CT slice
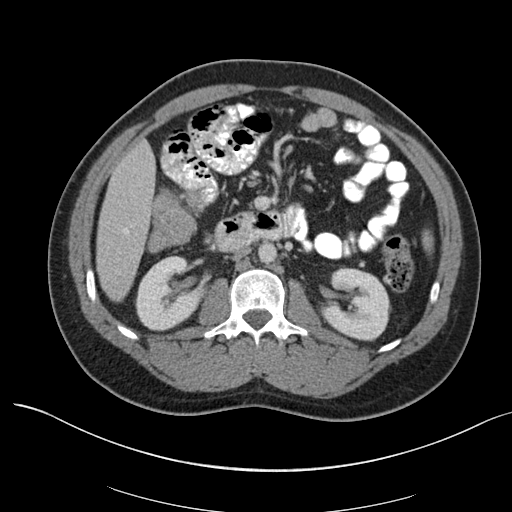
2 colon tumor regions appear at x1=154, y1=190, x2=195, y2=242; x1=186, y1=191, x2=201, y2=205.